FLAIR MRI.
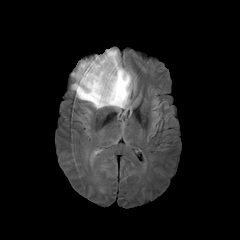
T1-weighted magnetic resonance.
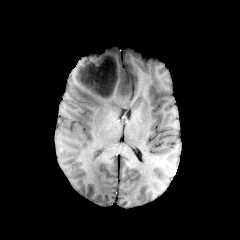
Post-contrast T1-weighted magnetic resonance.
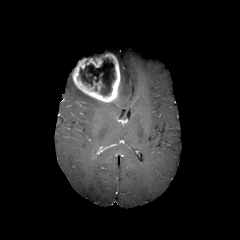
T2-weighted MR image.
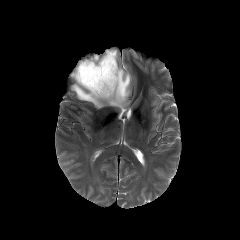
Findings:
- edema: box(71, 48, 135, 115)
- non-enhancing tumor core: box(79, 57, 115, 95)
- enhancing tumor: box(87, 58, 102, 67); box(72, 54, 120, 103)